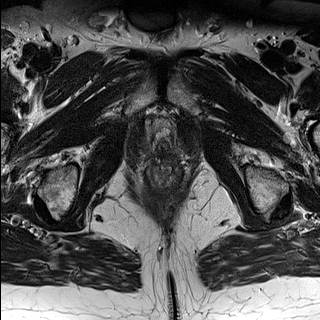
T2-weighted magnetic resonance.
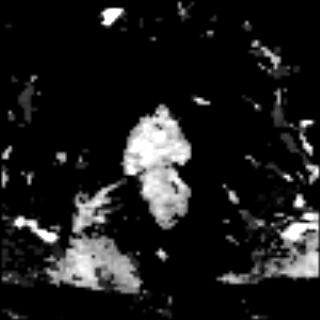
ADC MR image.
The prostate transition zone lies within x1=152, y1=124, x2=170, y2=144.